FLAIR MRI.
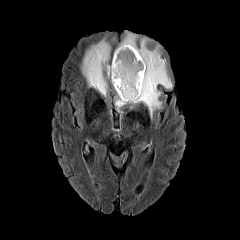
T1-weighted MR image.
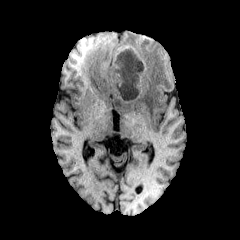
Post-contrast T1-weighted magnetic resonance.
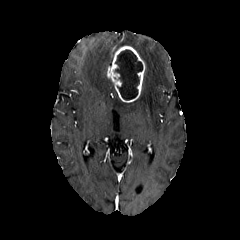
T2-weighted MRI.
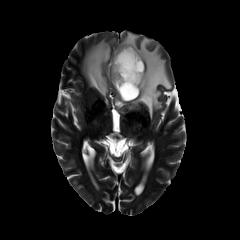
Brain; 240x240 px
The non-enhancing tumor core is at region(115, 50, 142, 100). 2 edema regions are bounded by region(114, 31, 172, 119); region(82, 36, 116, 102). The enhancing tumor lies within region(105, 44, 146, 102).